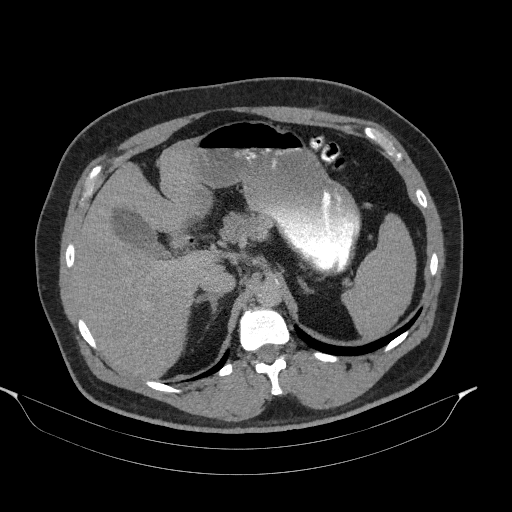 512x512 px. CT image. Annotated regions:
- pancreas: x1=221, y1=212, x2=272, y2=241